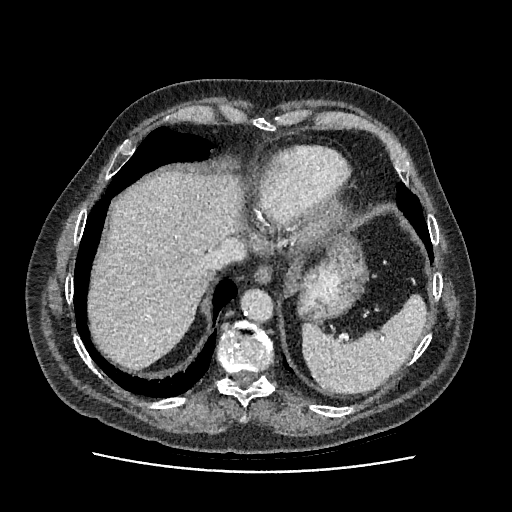
CT slice

The liver is located at box=[88, 173, 242, 367].